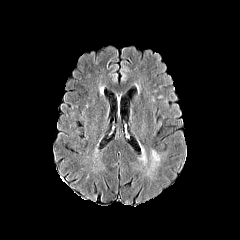
FLAIR magnetic resonance.
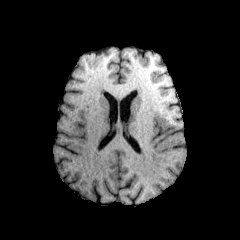
T1-weighted MR image.
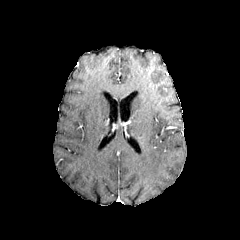
Post-contrast T1-weighted MR.
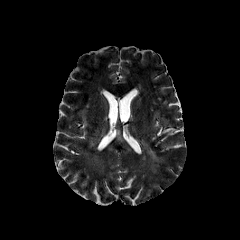
Same slice, T2-weighted MRI.
Segmented structures:
• edema: box(151, 151, 159, 161)